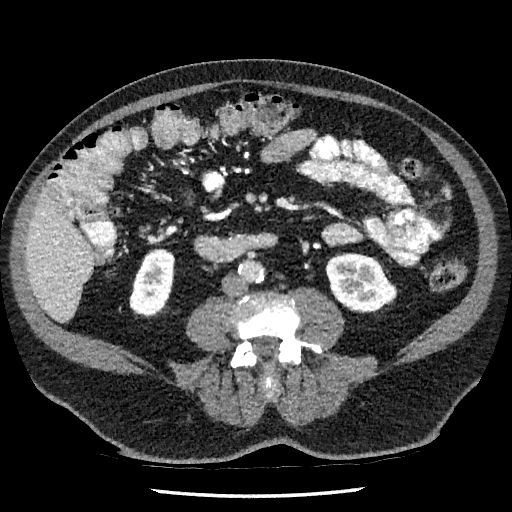 CT | Image size 512x512
2 kidney regions are located at rect(130, 250, 173, 314); rect(327, 254, 395, 311). The liver is at rect(26, 190, 93, 321).